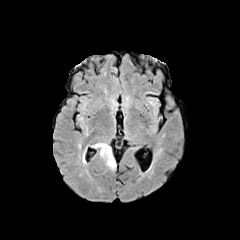
FLAIR magnetic resonance.
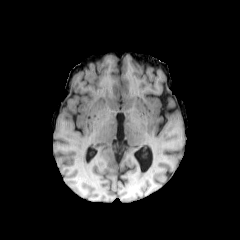
T1-weighted MRI.
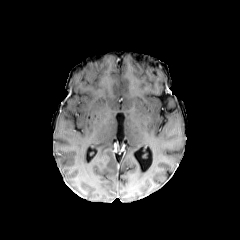
Post-contrast T1-weighted magnetic resonance.
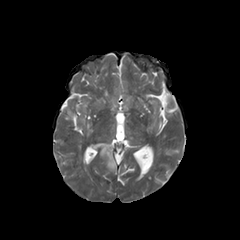
T2-weighted magnetic resonance of the same slice.
Image size 240x240; Brain
{"edema": ["region(91, 143, 116, 170)"]}